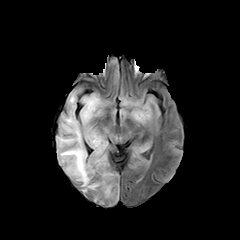
FLAIR MR image.
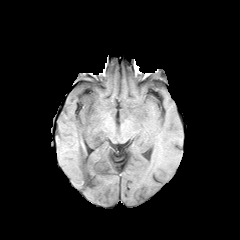
T1-weighted MR image.
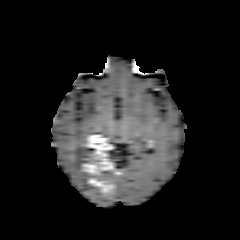
Post-contrast T1-weighted MR image of the same slice.
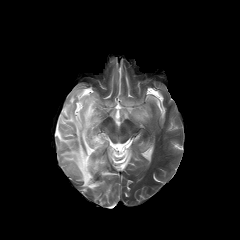
Same slice, T2-weighted MRI.
Head
<segmentation>
  <enhancing_tumor>{"x1": 82, "y1": 163, "x2": 92, "y2": 171}, {"x1": 85, "y1": 134, "x2": 111, "y2": 173}, {"x1": 88, "y1": 177, "x2": 111, "y2": 193}</enhancing_tumor>
  <non-enhancing_tumor_core>{"x1": 84, "y1": 152, "x2": 113, "y2": 187}</non-enhancing_tumor_core>
  <edema>{"x1": 56, "y1": 88, "x2": 103, "y2": 192}, {"x1": 104, "y1": 168, "x2": 118, "y2": 182}, {"x1": 132, "y1": 108, "x2": 149, "y2": 121}</edema>
</segmentation>